FLAIR MR image.
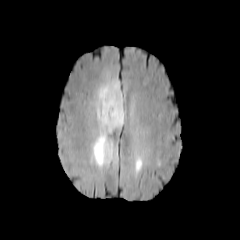
T1-weighted MRI.
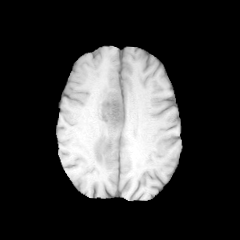
Post-contrast T1-weighted MR image.
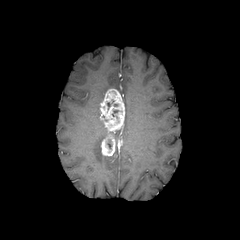
T2-weighted MR image.
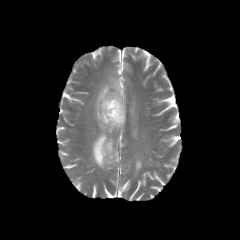
Image size 240x240, Head
Edema: bounding box rect(93, 80, 123, 167); rect(135, 158, 142, 169).
Enhancing tumor: bounding box rect(99, 89, 125, 155).